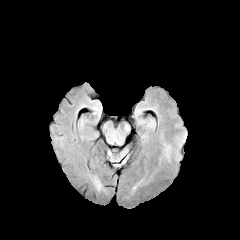
FLAIR MR.
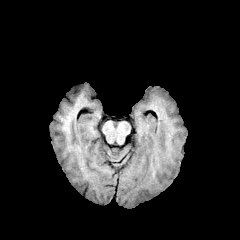
Same slice, T1-weighted MR image.
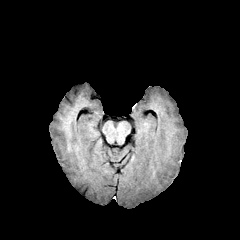
Same slice, post-contrast T1-weighted MR.
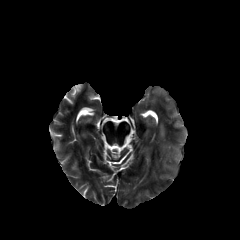
T2-weighted MR of the same slice.
Head
The edema is located at 148:119:155:128.